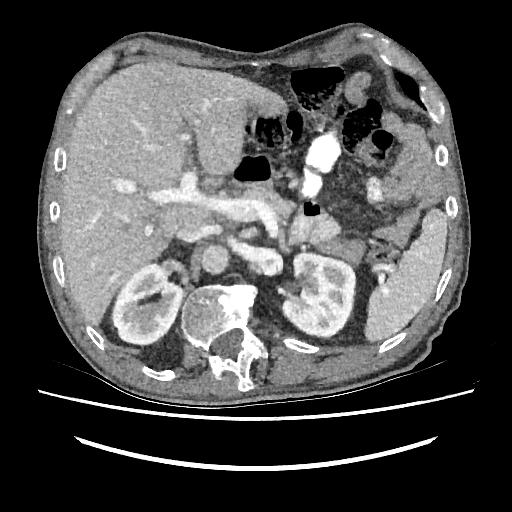

CT | 512x512
The liver is bounded by x1=62, y1=62, x2=287, y2=324. 2 hepatic lesion regions are located at x1=148, y1=213, x2=158, y2=221; x1=244, y1=104, x2=260, y2=117. 2 kidney regions appear at x1=283, y1=253, x2=354, y2=336; x1=113, y1=264, x2=182, y2=344.